Brain, 240x240 px, Slice 116/155, Image width 240 mm
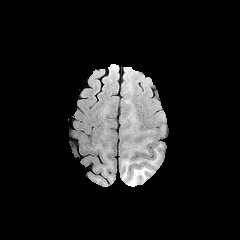
FLAIR magnetic resonance.
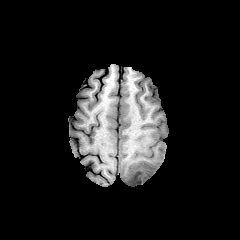
T1-weighted MR image.
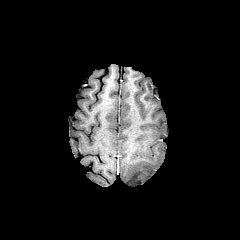
Post-contrast T1-weighted MRI.
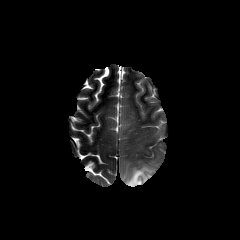
Same slice, T2-weighted MR image.
edema:
  - rect(122, 160, 151, 184)